FLAIR MR.
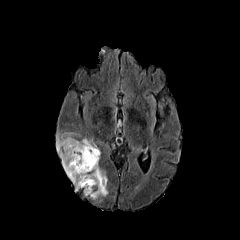
T1-weighted MR.
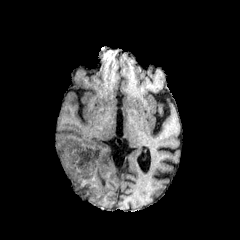
Post-contrast T1-weighted MRI.
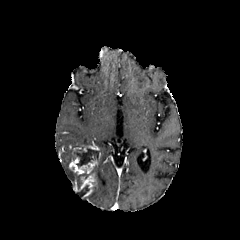
T2-weighted MR image.
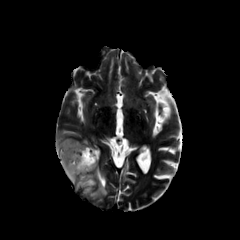
240x240 px
Edema — (left=90, top=165, right=107, bottom=198), (left=58, top=132, right=90, bottom=189).
Enhancing tumor — (left=69, top=157, right=98, bottom=175), (left=80, top=173, right=97, bottom=197), (left=72, top=145, right=97, bottom=152).
Non-enhancing tumor core — (left=72, top=148, right=98, bottom=167).